CT scan slice | 512x512
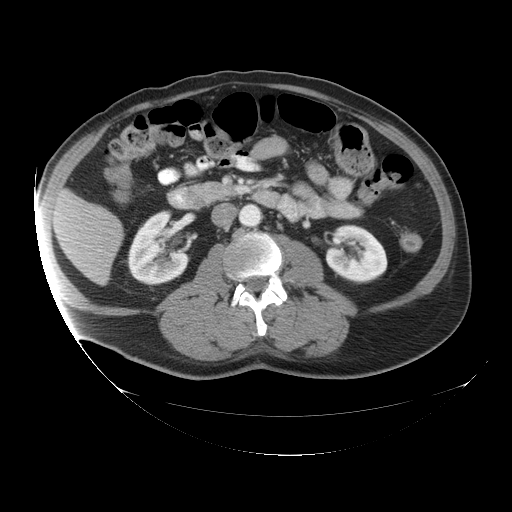 The colon tumor is located at l=120, t=126, r=155, b=160.